FLAIR MR.
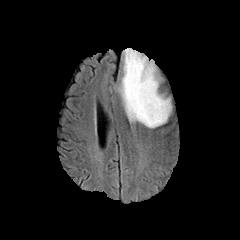
T1-weighted MR.
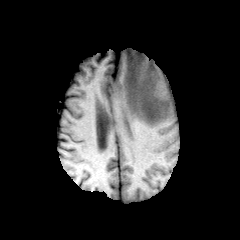
Post-contrast T1-weighted magnetic resonance.
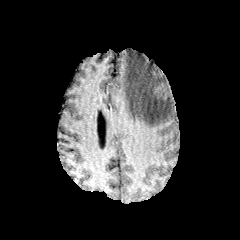
T2-weighted MR.
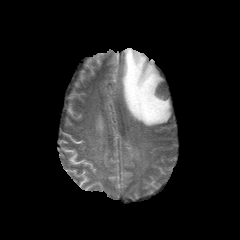
Head
Findings:
* edema: 119 48 171 127